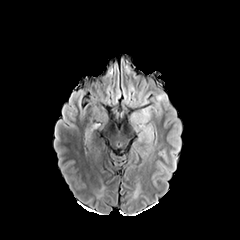
FLAIR MRI.
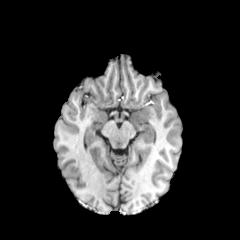
Same slice, T1-weighted magnetic resonance.
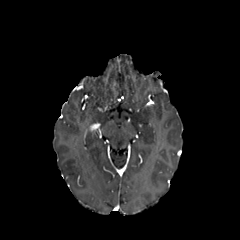
Post-contrast T1-weighted MR image.
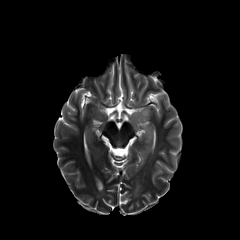
Same slice, T2-weighted magnetic resonance.
Brain, 240x240 px
Edema — 121 76 148 108, 158 96 163 116, 131 141 140 155, 130 106 157 151.